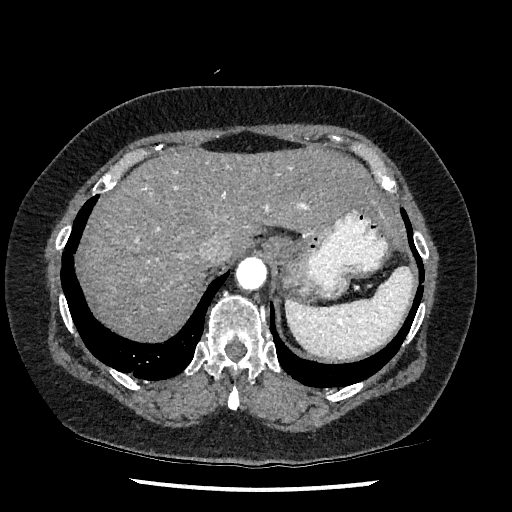

Image size 512x512. Liver. CT.
Liver at bbox(82, 145, 403, 339).